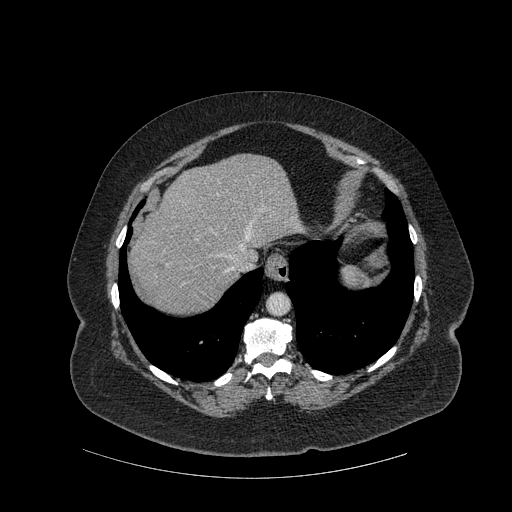

CT.

Liver lesion: (156, 262, 164, 269).
Lung: (286, 189, 414, 374), (118, 203, 262, 381).
Bone: (368, 347, 395, 370), (215, 373, 231, 385), (311, 370, 331, 380), (244, 319, 291, 363), (414, 276, 421, 300), (150, 366, 177, 384), (409, 226, 417, 243), (247, 359, 291, 378), (111, 284, 118, 307).
Liver: (131, 154, 300, 315).